FLAIR MRI.
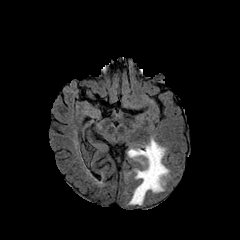
T1-weighted MR image.
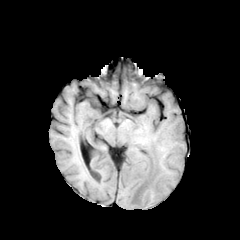
Post-contrast T1-weighted magnetic resonance.
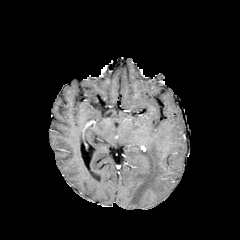
T2-weighted MR.
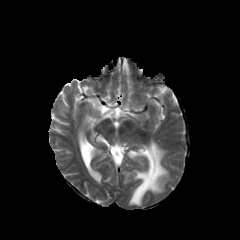
240x240; Brain
Edema at {"x1": 127, "y1": 139, "x2": 168, "y2": 205}.